Slice 84 of 155, Image width 240 mm, 240x240
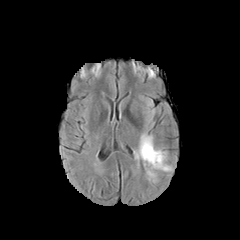
FLAIR MR.
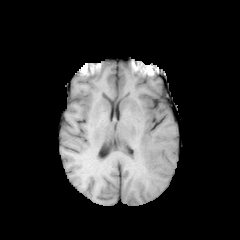
T1-weighted MR.
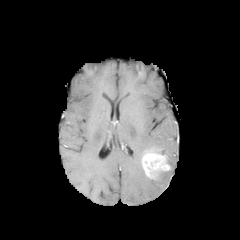
Post-contrast T1-weighted magnetic resonance of the same slice.
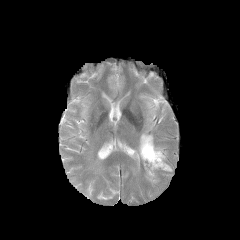
T2-weighted MR image of the same slice.
The enhancing tumor appears at [x1=139, y1=147, x2=171, y2=179]. The edema is bounded by [x1=132, y1=123, x2=165, y2=168].